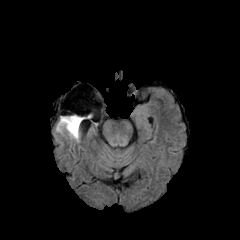
FLAIR MRI.
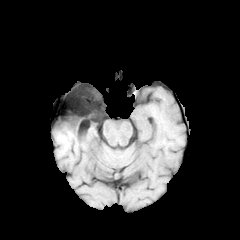
Same slice, T1-weighted magnetic resonance.
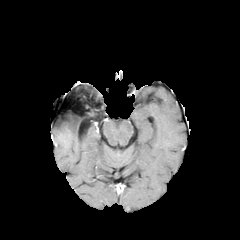
Post-contrast T1-weighted MRI of the same slice.
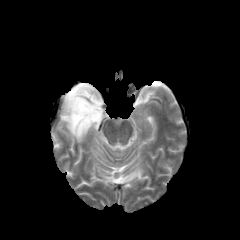
T2-weighted MR image of the same slice.
Head. 240x240 px.
Edema = [56, 118, 83, 143].
Non-enhancing tumor core = [68, 113, 94, 134].